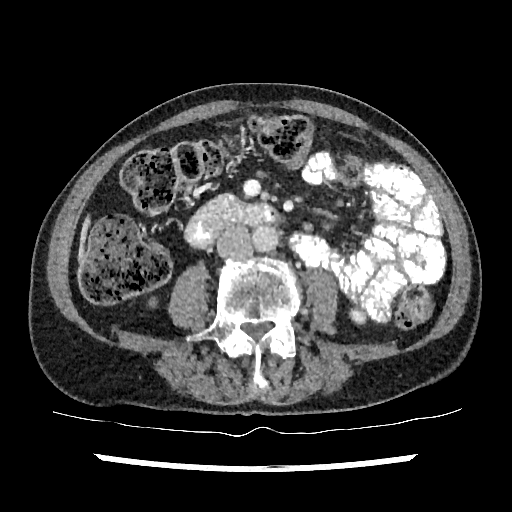

CT scan slice.

Annotated regions:
- liver: box(81, 216, 89, 242)